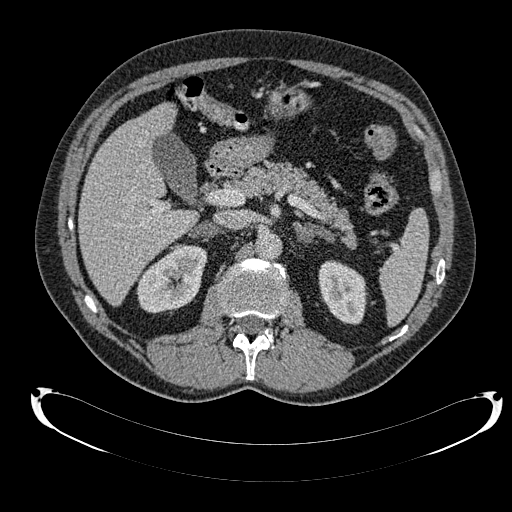
CT slice | Liver

Kidney: [319,261,365,323], [137,246,206,312].
Liver: [79,103,197,305].